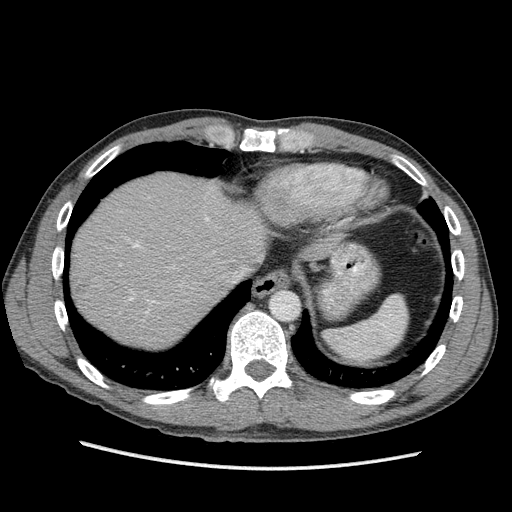

Liver, Computed tomography

The hepatic lesion is bounded by <box>74,277,90,290</box>. 2 liver regions appear at <box>70,172,277,349</box>, <box>299,230,345,261</box>.